Brain; 240x240 px
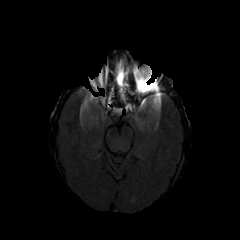
FLAIR MR image.
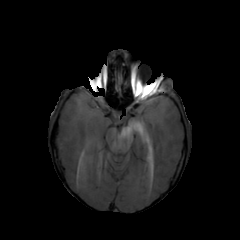
T1-weighted MR.
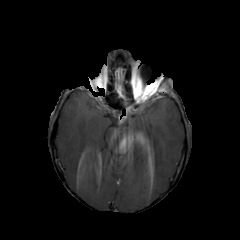
Same slice, post-contrast T1-weighted MR image.
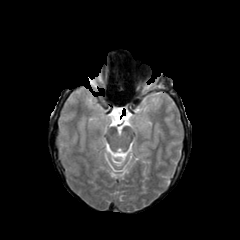
Same slice, T2-weighted MR.
Edema at x1=147, y1=94, x2=164, y2=112.
Enhancing tumor at x1=144, y1=86, x2=160, y2=103.
Non-enhancing tumor core at x1=132, y1=98, x2=147, y2=120; x1=139, y1=84, x2=157, y2=94.